Abdomen; 512x512 px; Computed tomography
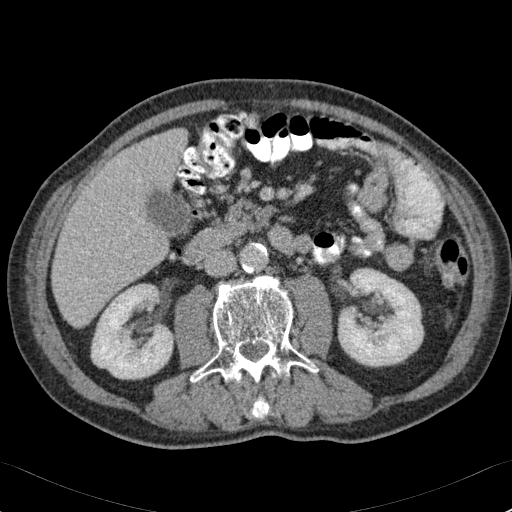

kidney:
  - left=338, top=269, right=423, bottom=365
  - left=92, top=284, right=172, bottom=378
liver:
  - left=53, top=129, right=187, bottom=327